CT. 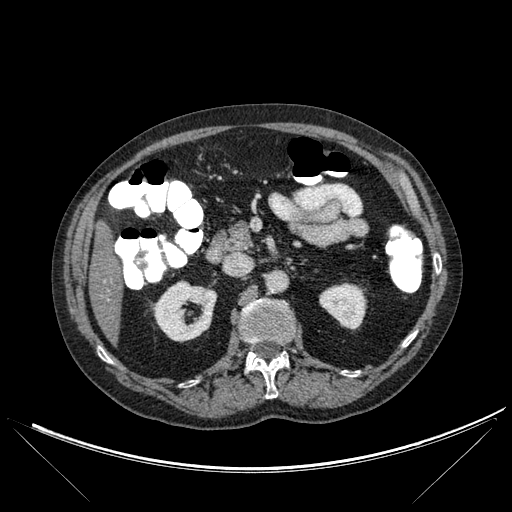 Liver at {"x1": 89, "y1": 226, "x2": 126, "y2": 341}.
Bone at {"x1": 433, "y1": 253, "x2": 441, "y2": 273}, {"x1": 100, "y1": 351, "x2": 112, "y2": 363}, {"x1": 240, "y1": 299, "x2": 294, "y2": 344}, {"x1": 246, "y1": 352, "x2": 288, "y2": 398}, {"x1": 342, "y1": 370, "x2": 359, "y2": 376}, {"x1": 402, "y1": 331, "x2": 416, "y2": 346}.
Kidney at {"x1": 319, "y1": 283, "x2": 365, "y2": 328}, {"x1": 154, "y1": 281, "x2": 216, "y2": 341}.